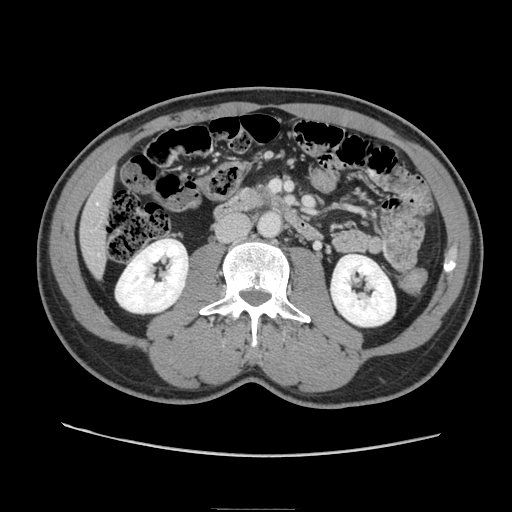 CT slice. 512x512. Pancreas: bounding box (254, 182, 275, 206).